Abdomen. CT.
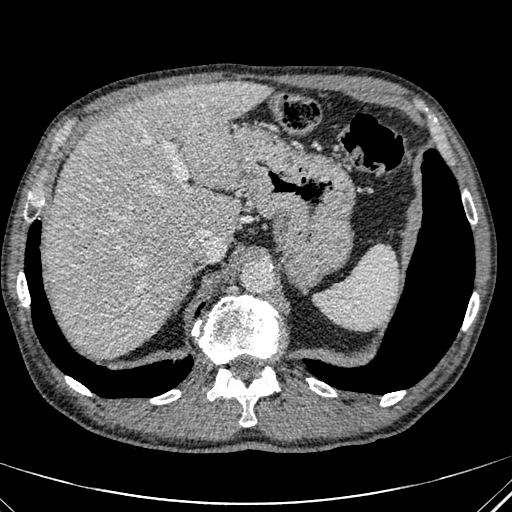 {"liver": ["[47, 81, 271, 357]"]}